FLAIR MR image.
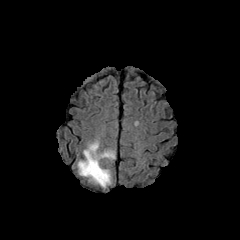
T1-weighted MR image.
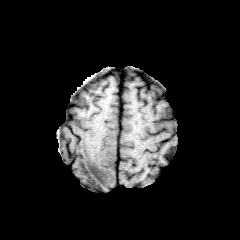
Post-contrast T1-weighted MR.
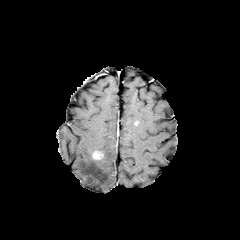
T2-weighted magnetic resonance.
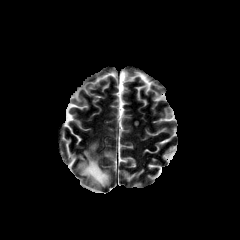
Image size 240x240
- edema: left=77, top=140, right=115, bottom=188
- enhancing tumor: left=92, top=151, right=103, bottom=159